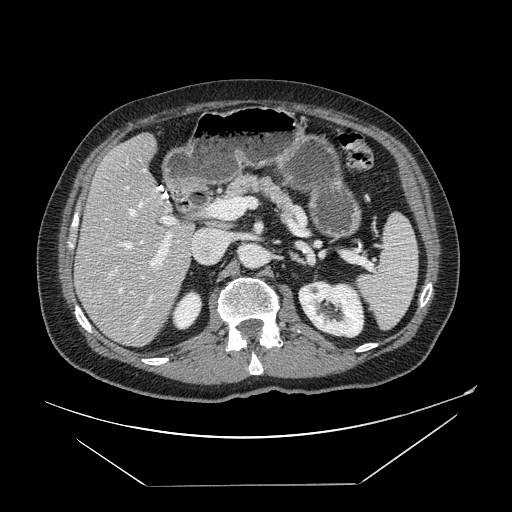 CT image; Abdomen

pancreas:
  - rect(228, 175, 292, 213)